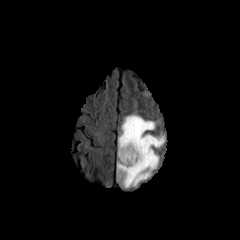
FLAIR MR image.
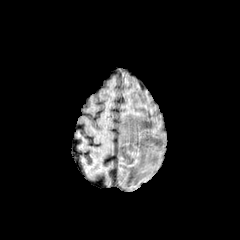
T1-weighted MR.
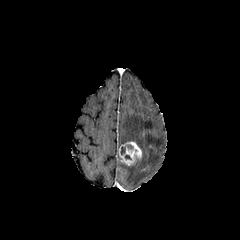
Post-contrast T1-weighted MRI.
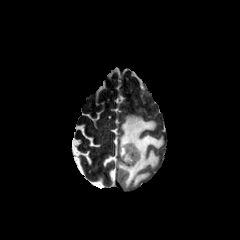
Same slice, T2-weighted MR image.
Head
Edema — left=117, top=113, right=164, bottom=187.
Enhancing tumor — left=118, top=141, right=142, bottom=165.